Computed tomography; Slice index 456
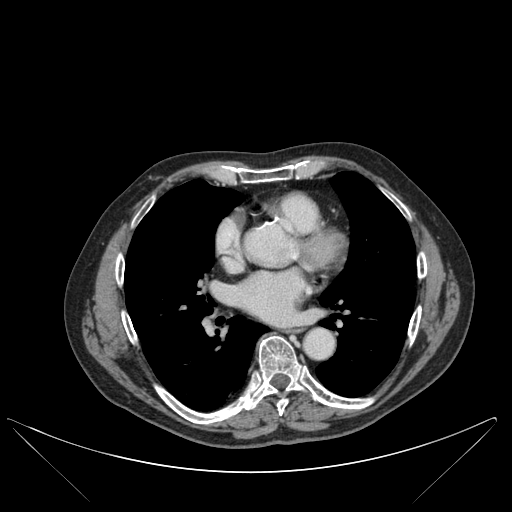 2 lung regions appear at x1=124, y1=179, x2=268, y2=410; x1=316, y1=172, x2=415, y2=397. 7 bone regions are located at x1=219, y1=162, x2=307, y2=182; x1=417, y1=252, x2=426, y2=278; x1=155, y1=336, x2=373, y2=424; x1=397, y1=200, x2=408, y2=215; x1=408, y1=306, x2=421, y2=344; x1=121, y1=311, x2=136, y2=342; x1=115, y1=254, x2=124, y2=284.